Abdomen, Computed tomography

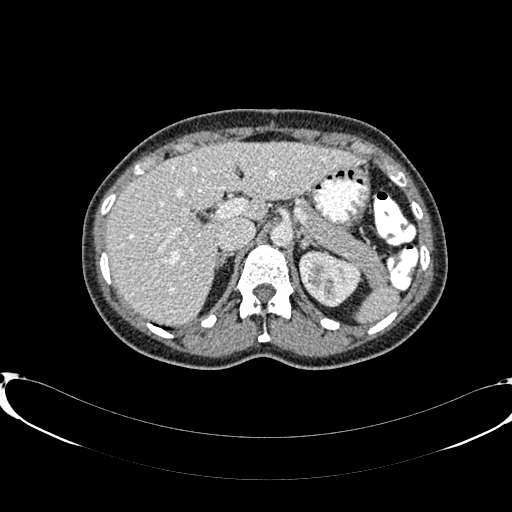
The kidney lies within [300,253,358,305]. The liver is located at [105,142,367,324].